Slice 67 of 155
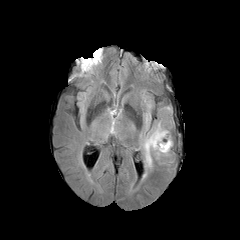
FLAIR magnetic resonance.
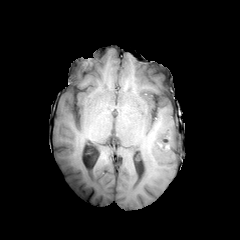
T1-weighted magnetic resonance of the same slice.
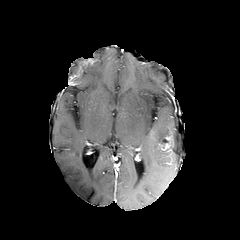
Post-contrast T1-weighted MR image.
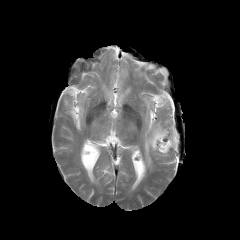
T2-weighted MRI of the same slice.
- edema: rect(138, 97, 172, 169); rect(103, 109, 118, 138)
- enhancing tumor: rect(159, 136, 172, 151)